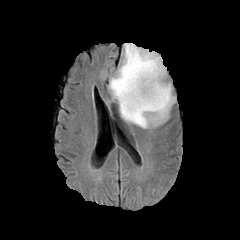
FLAIR MR image.
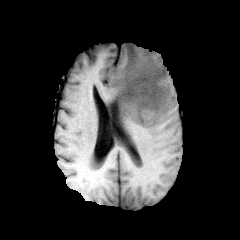
Same slice, T1-weighted magnetic resonance.
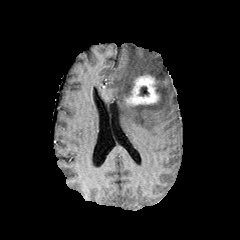
Post-contrast T1-weighted MR image.
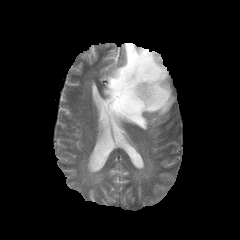
T2-weighted magnetic resonance.
Image size 240x240
<segmentation>
  <edema>x1=105 y1=43 x2=175 y2=128</edema>
  <enhancing_tumor>x1=123 y1=74 x2=159 y2=108</enhancing_tumor>
  <non-enhancing_tumor_core>x1=140 y1=86 x2=148 y2=96</non-enhancing_tumor_core>
</segmentation>